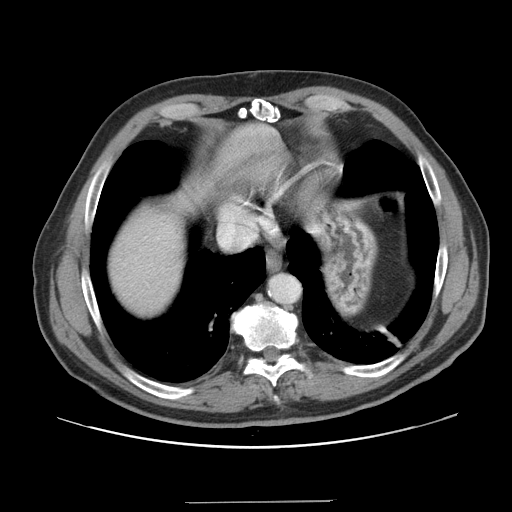
CT slice, Liver

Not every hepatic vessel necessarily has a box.
Annotated regions:
• hepatic vessel: left=243, top=235, right=254, bottom=245; left=221, top=224, right=234, bottom=244